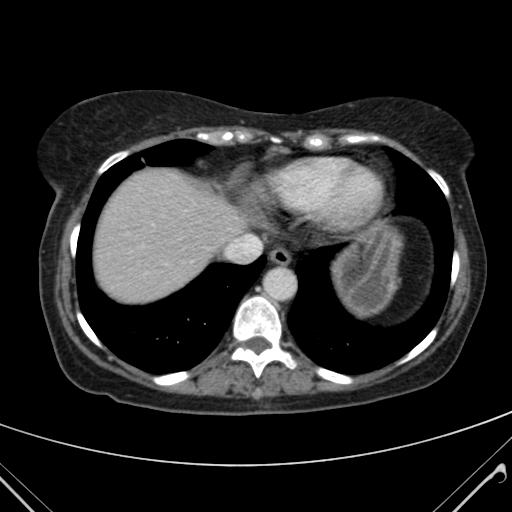 CT scan slice.

Liver: bounding box (left=94, top=169, right=244, bottom=303).